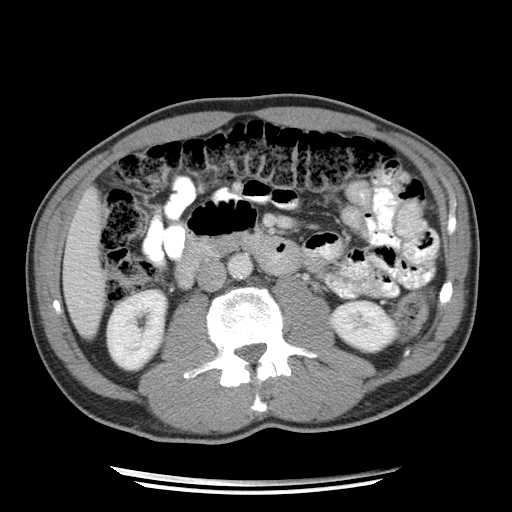

CT image, Abdomen, Image size 512x512

Annotated regions:
• pancreas: box(202, 233, 249, 255)